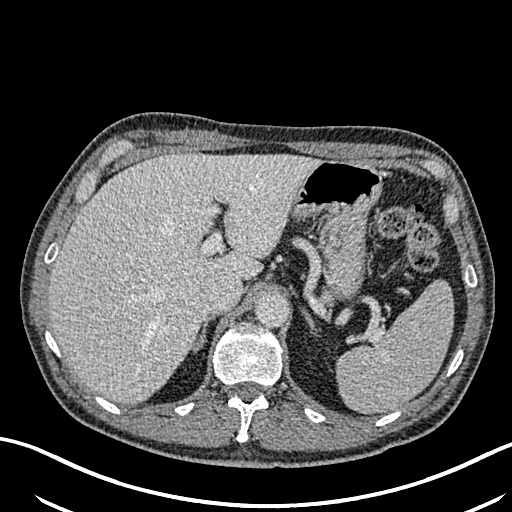
CT scan slice
liver: (49, 154, 320, 404)